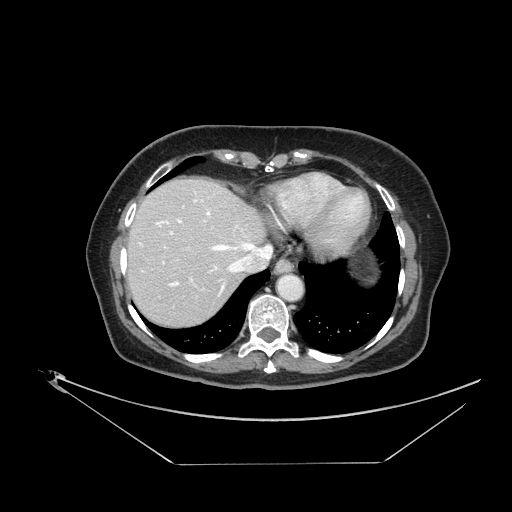

Liver, Image size 512x512, CT image
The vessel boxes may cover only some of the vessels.
13 hepatic vessel regions are located at region(227, 243, 272, 272); region(213, 266, 217, 269); region(205, 209, 210, 217); region(193, 198, 203, 202); region(210, 244, 235, 250); region(170, 231, 173, 234); region(156, 221, 169, 226); region(190, 278, 192, 280); region(221, 283, 224, 291); region(176, 219, 181, 223); region(162, 261, 163, 263); region(164, 246, 165, 248); region(169, 281, 178, 286).